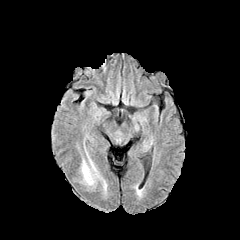
FLAIR MR.
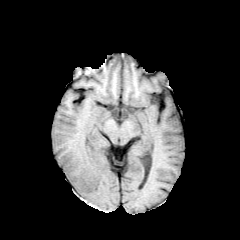
T1-weighted MR image.
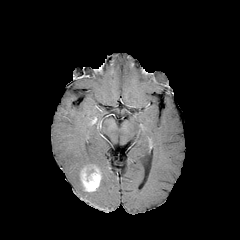
Same slice, post-contrast T1-weighted magnetic resonance.
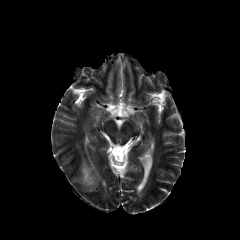
T2-weighted MR.
240x240 px
Segmented structures:
* edema: 81, 153, 95, 173
* enhancing tumor: 81, 166, 100, 191